Pelvis. CT image.

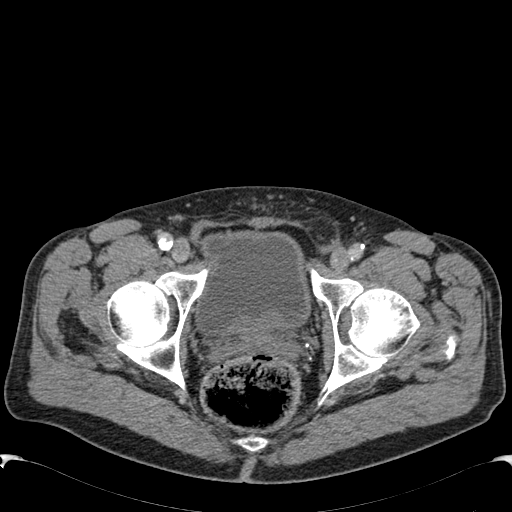

The urinary bladder is bounded by left=193, top=230, right=310, bottom=333.